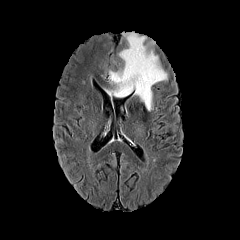
FLAIR MR.
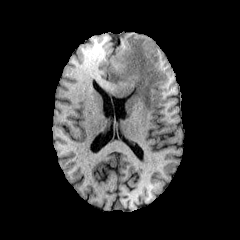
Same slice, T1-weighted MR image.
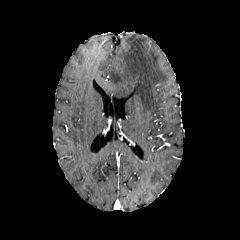
Post-contrast T1-weighted magnetic resonance of the same slice.
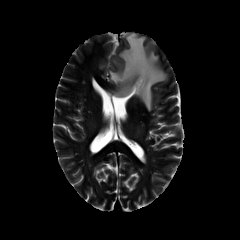
Same slice, T2-weighted magnetic resonance.
Brain
edema:
  - bbox=[105, 31, 167, 111]